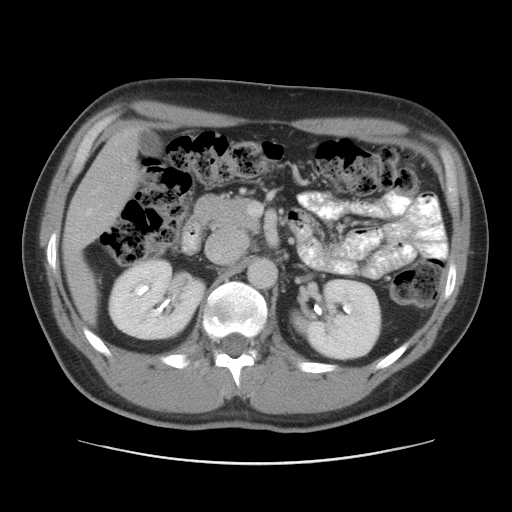 Computed tomography; Liver
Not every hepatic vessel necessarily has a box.
Hepatic vessel = [87, 210, 90, 214].